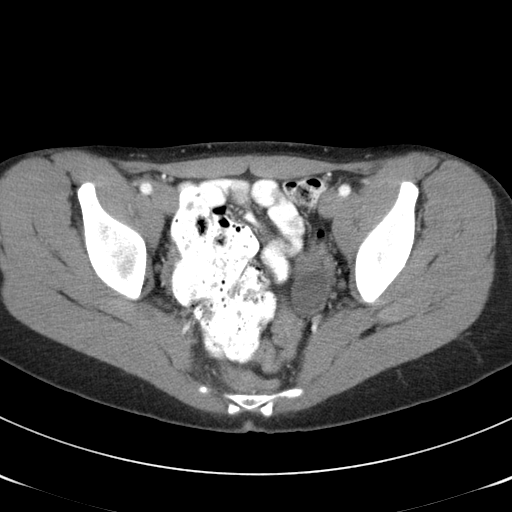

CT scan slice.

colon tumor: box(298, 244, 334, 271); box(270, 312, 302, 346)